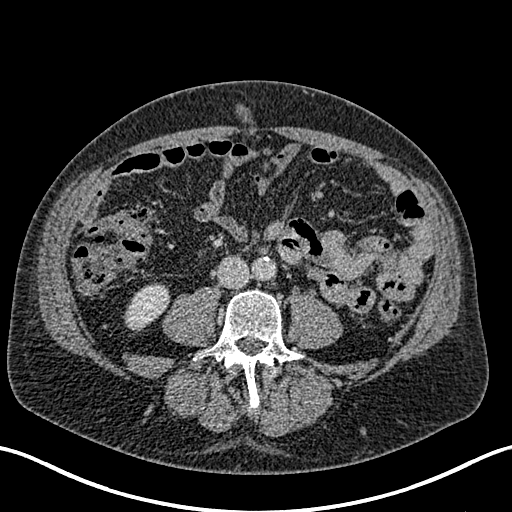

CT image

Kidney: (left=125, top=284, right=167, bottom=326).